Field of view 358 mm wide, 0.70 mm slice spacing. CT scan slice. 512x512. Slice 551 of 685.
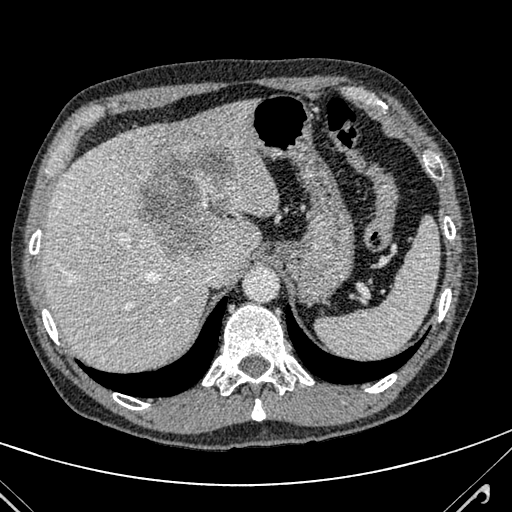

The focal liver lesion lies within bbox(138, 142, 234, 260). The liver is bounded by bbox(42, 102, 278, 371).